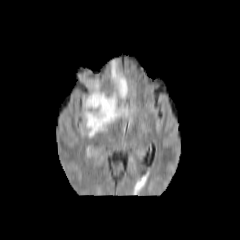
FLAIR MR.
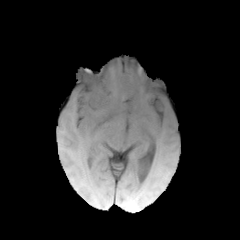
T1-weighted MRI of the same slice.
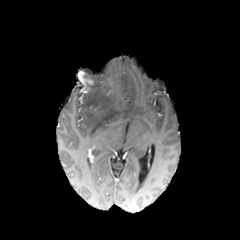
Post-contrast T1-weighted MR image.
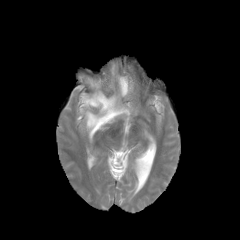
T2-weighted MRI.
Brain
Enhancing tumor — bbox(78, 72, 93, 93).
Edema — bbox(79, 62, 135, 138).
Non-enhancing tumor core — bbox(77, 70, 114, 112).